MR image. 320x320. 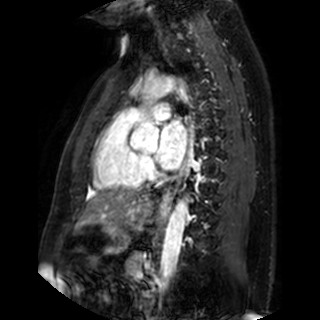

left atrium: box(155, 120, 186, 170)